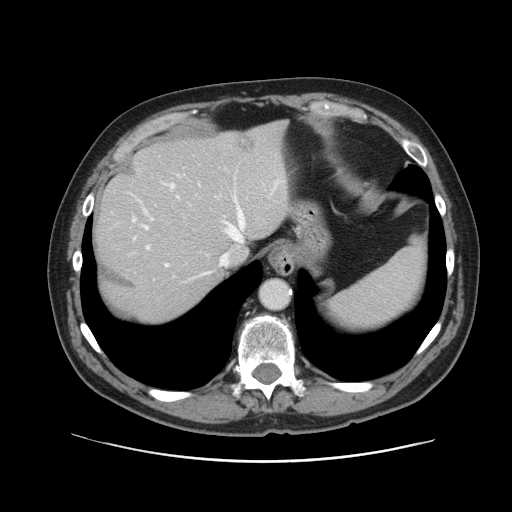
Abdomen. 512x512 px. CT.
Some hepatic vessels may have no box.
Hepatic vessel: bounding box [216, 196, 219, 196], [144, 209, 147, 214], [142, 225, 148, 229], [134, 237, 135, 239], [168, 183, 173, 187], [222, 191, 244, 240], [149, 217, 152, 219], [132, 217, 135, 221], [147, 246, 149, 248], [164, 263, 168, 265].
Liver tumor: bounding box [236, 136, 254, 151].